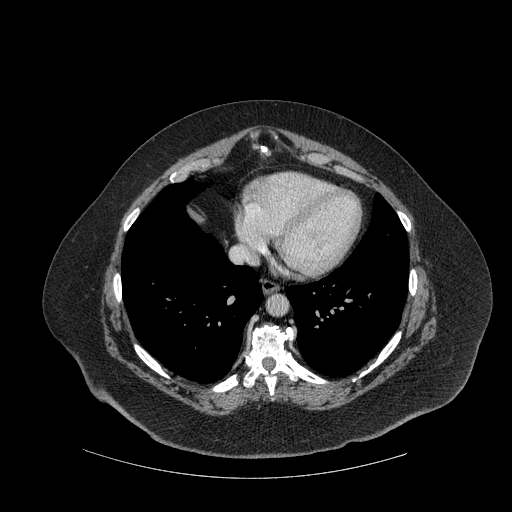
Image size 512x512. Computed tomography. Bone at [x1=398, y1=212, x2=410, y2=230], [x1=124, y1=208, x2=138, y2=230], [x1=409, y1=270, x2=417, y2=294], [x1=135, y1=345, x2=168, y2=377], [x1=113, y1=274, x2=121, y2=301], [x1=244, y1=325, x2=325, y2=395], [x1=213, y1=375, x2=237, y2=391], [x1=359, y1=332, x2=400, y2=376].
Lung at [x1=121, y1=178, x2=262, y2=382], [x1=286, y1=193, x2=408, y2=376].